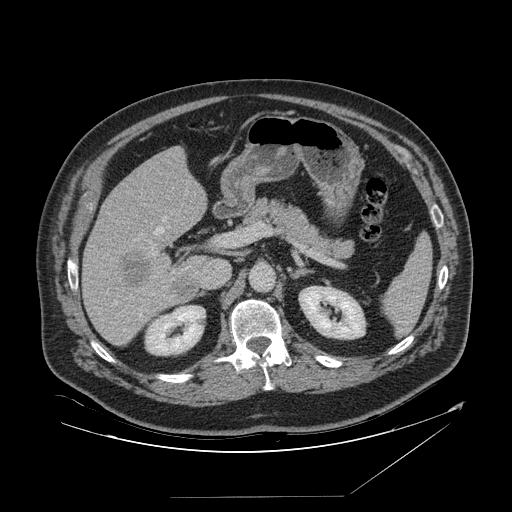 Abdomen. CT.

Segmented structures:
- spleen: box(383, 237, 431, 337)